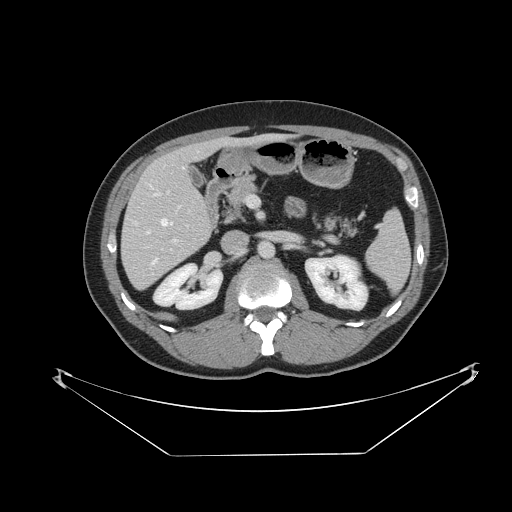

CT image. 512x512.

* spleen: left=367, top=210, right=409, bottom=290